FLAIR MR image.
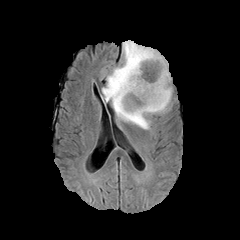
T1-weighted MRI.
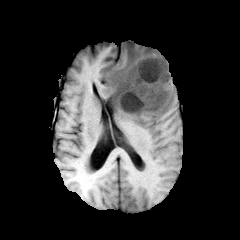
Post-contrast T1-weighted magnetic resonance.
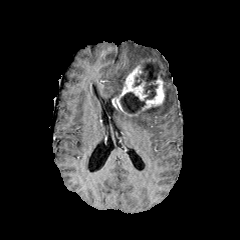
T2-weighted MR.
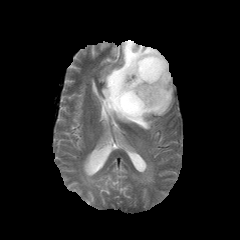
Brain
{
  "enhancing_tumor": [
    "112 58 166 115"
  ],
  "edema": [
    "102 40 173 129"
  ],
  "non-enhancing_tumor_core": [
    "134 61 159 86",
    "144 85 157 99",
    "120 93 145 114"
  ]
}